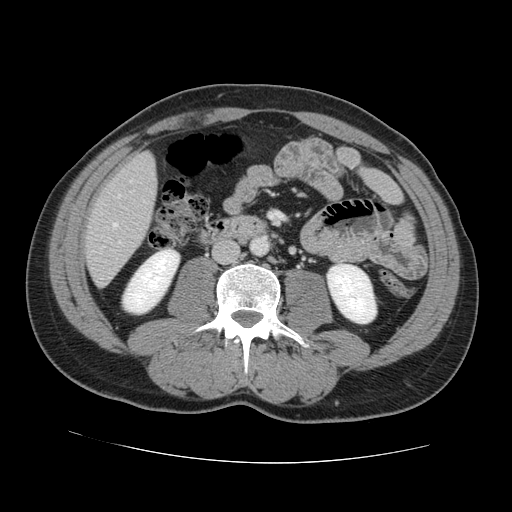
Abdomen | CT scan slice

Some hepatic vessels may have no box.
4 hepatic vessel regions are located at <bbox>113, 223, 116, 227</bbox>, <bbox>117, 195, 120, 197</bbox>, <bbox>129, 179, 131, 182</bbox>, <bbox>130, 191, 133, 193</bbox>.